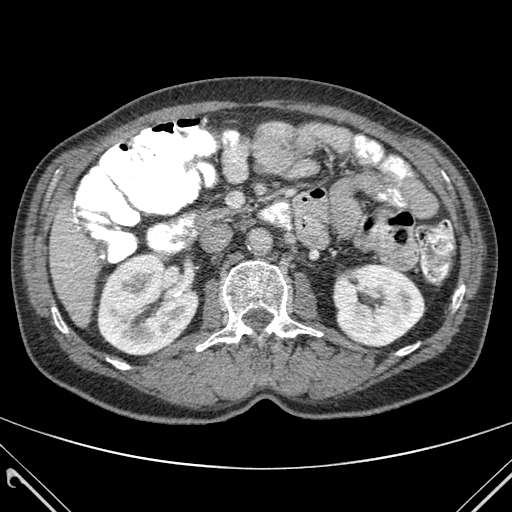
CT slice | Abdomen
bone:
  - {"x1": 397, "y1": 344, "x2": 418, "y2": 355}
  - {"x1": 453, "y1": 285, "x2": 464, "y2": 307}
  - {"x1": 196, "y1": 261, "x2": 322, "y2": 351}
  - {"x1": 107, "y1": 358, "x2": 129, "y2": 369}
  - {"x1": 52, "y1": 307, "x2": 67, "y2": 332}
kidney:
  - {"x1": 99, "y1": 255, "x2": 197, "y2": 354}
  - {"x1": 334, "y1": 265, "x2": 423, "y2": 345}
liver:
  - {"x1": 50, "y1": 203, "x2": 97, "y2": 323}